CT. Image width 398 mm. 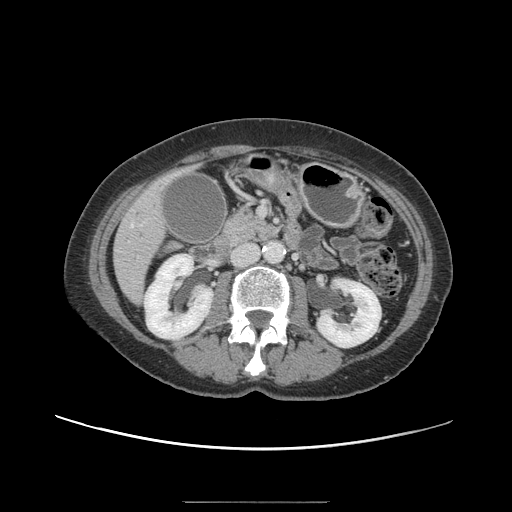
Pancreas: bounding box 225,208,278,245.